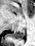
MR. Hippocampus. Posterior hippocampus = bbox=[10, 28, 25, 39].